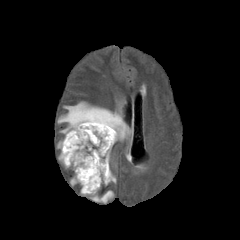
FLAIR magnetic resonance.
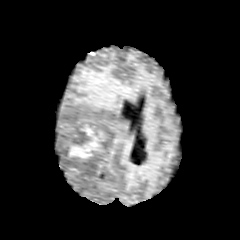
T1-weighted MR image.
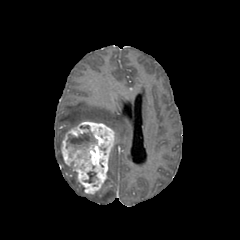
Post-contrast T1-weighted MRI of the same slice.
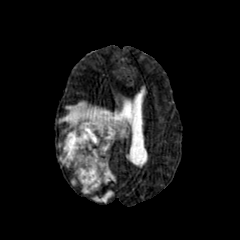
T2-weighted MR image of the same slice.
Brain
The non-enhancing tumor core is located at <box>68,134,94,144</box>. The enhancing tumor lies within <box>60,120,116,194</box>. 4 edema regions are bounded by <box>58,102,128,141</box>, <box>70,177,77,185</box>, <box>90,190,113,203</box>, <box>105,164,116,185</box>.